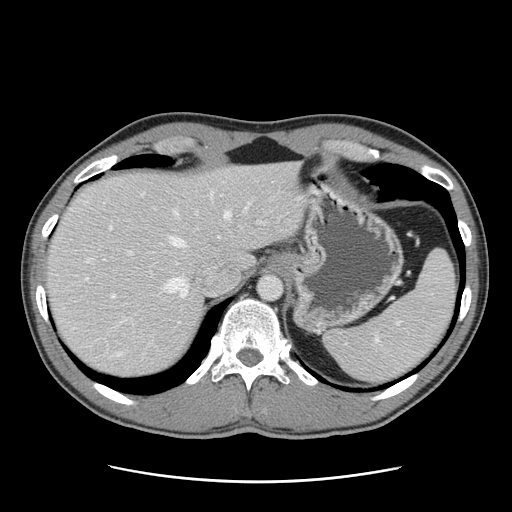

CT image; 512x512 px

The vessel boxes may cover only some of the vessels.
Findings:
- hepatic vessel (largest 15 of 16): x1=244, y1=202, x2=248, y2=209; x1=127, y1=252, x2=131, y2=253; x1=115, y1=352, x2=122, y2=355; x1=174, y1=210, x2=177, y2=216; x1=108, y1=227, x2=111, y2=229; x1=87, y1=258, x2=91, y2=261; x1=112, y1=295, x2=114, y2=297; x1=140, y1=192, x2=143, y2=196; x1=170, y1=237, x2=184, y2=246; x1=224, y1=211, x2=230, y2=218; x1=258, y1=221, x2=262, y2=223; x1=165, y1=275, x2=186, y2=296; x1=195, y1=212, x2=197, y2=213; x1=86, y1=277, x2=87, y2=279; x1=124, y1=318, x2=127, y2=320